240x240, Head
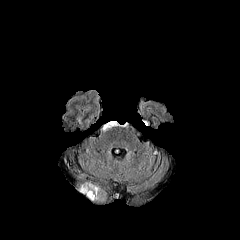
FLAIR MRI.
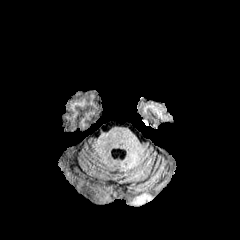
T1-weighted MRI.
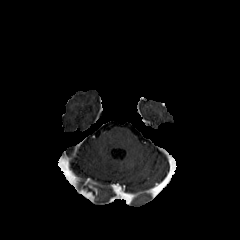
Post-contrast T1-weighted magnetic resonance.
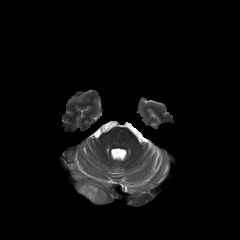
T2-weighted MR.
The non-enhancing tumor core is at box(78, 182, 107, 204). The enhancing tumor appears at box(78, 187, 95, 203).